Computed tomography. Abdomen. 512x512 px.

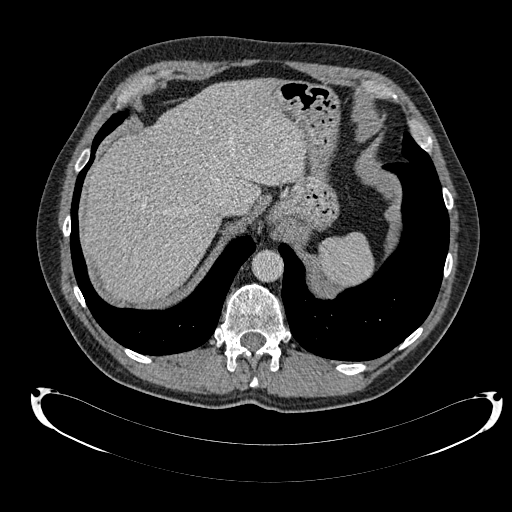
Segmented structures:
- liver: 85 78 305 302